512x512 px. CT image. Field of view 391x391 mm. Abdomen. Slice 290/756.
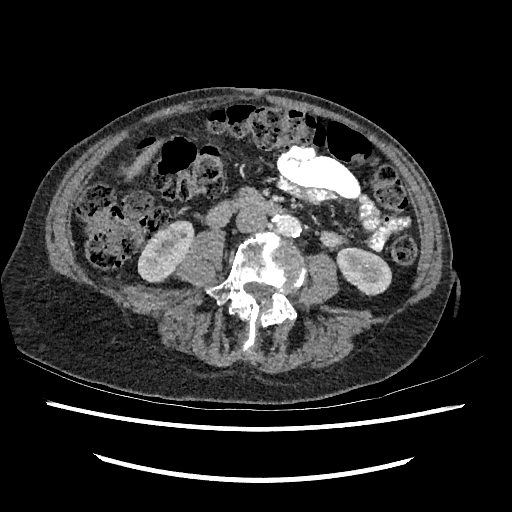 Liver — (left=132, top=144, right=158, bottom=172).
Kidney — (left=138, top=223, right=192, bottom=281), (left=337, top=248, right=391, bottom=294).